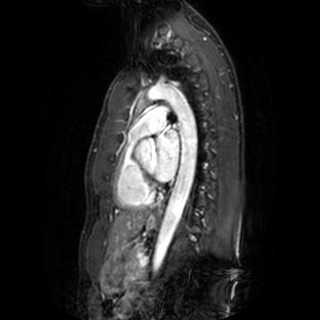 Cardiac. MRI slice. The left atrium is at (155, 130, 178, 180).